Abdomen | CT scan slice

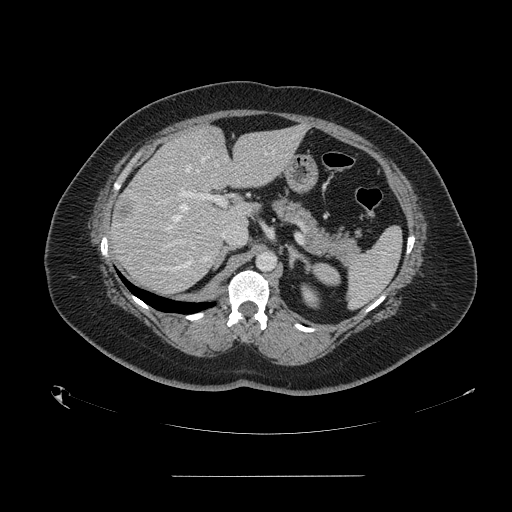 spleen:
  - (x1=313, y1=264, x2=339, y2=285)
  - (x1=347, y1=228, x2=401, y2=308)